FLAIR magnetic resonance.
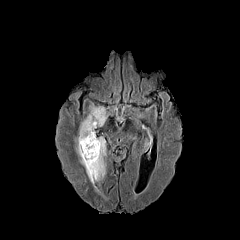
T1-weighted MR image.
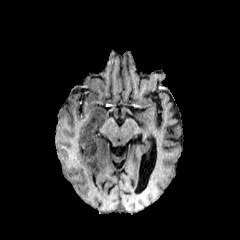
Post-contrast T1-weighted MR.
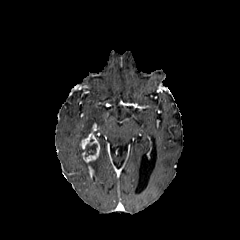
T2-weighted magnetic resonance.
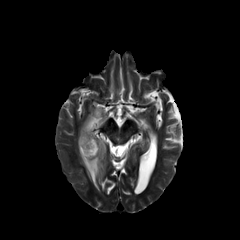
Brain. 240x240.
The non-enhancing tumor core appears at (82, 143, 97, 159). 3 edema regions are bounded by (88, 137, 106, 182), (75, 145, 93, 184), (77, 103, 107, 144). The enhancing tumor lies within (81, 132, 99, 162).